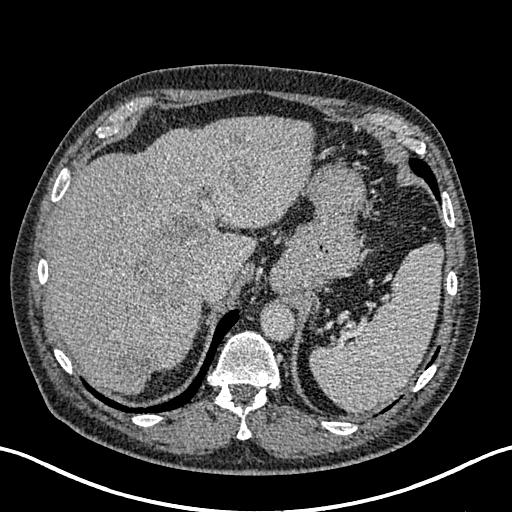
CT image.

<segmentation>
  <liver>[x1=49, y1=116, x2=314, y2=391], [x1=184, y1=268, x2=196, y2=283]</liver>
  <hepatic_lesion>[x1=130, y1=214, x2=210, y2=312], [x1=195, y1=185, x2=213, y2=204], [x1=224, y1=154, x2=259, y2=190], [x1=118, y1=339, x2=163, y2=379]</hepatic_lesion>
</segmentation>